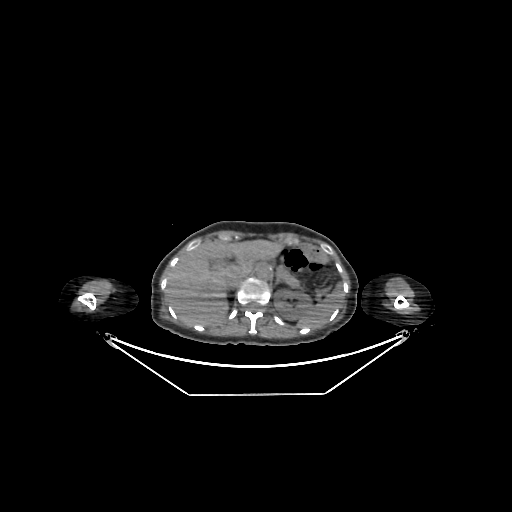
Abdomen; CT image; 512x512
The liver is bounded by bbox(165, 239, 281, 326). The kidney appears at bbox(274, 289, 312, 320).